FLAIR MR image.
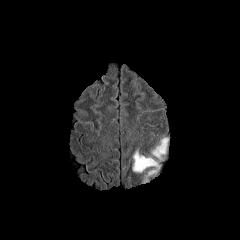
T1-weighted MRI.
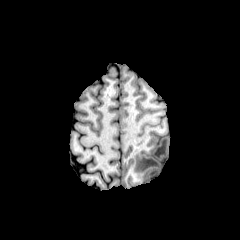
Post-contrast T1-weighted MR image.
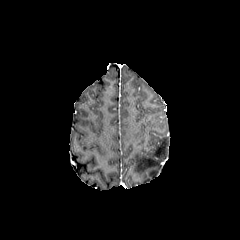
T2-weighted MRI.
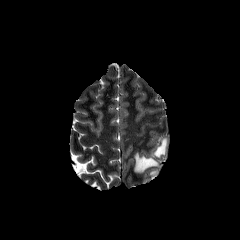
Annotated regions:
* edema: rect(152, 138, 168, 157); rect(133, 150, 159, 175)